Abdomen; Computed tomography; Slice 37/97 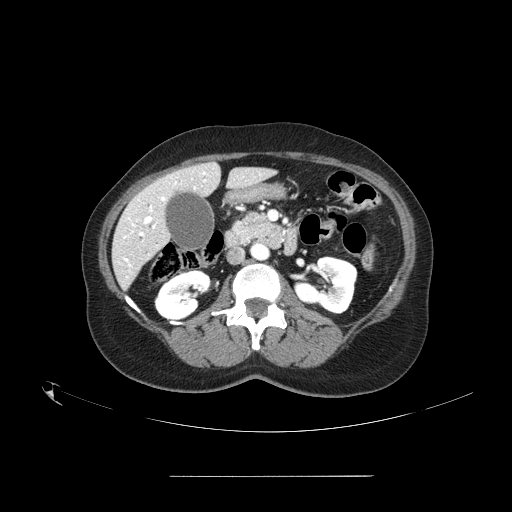
The pancreas is located at <box>234,213,282,247</box>.